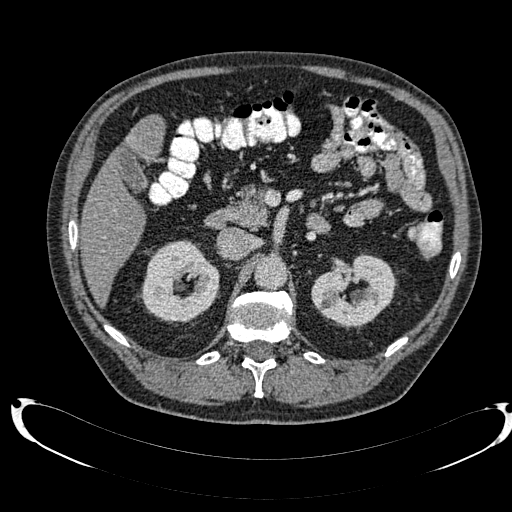
CT image.
liver: 81 116 163 307 | kidney: 311 254 395 326, 141 240 219 322